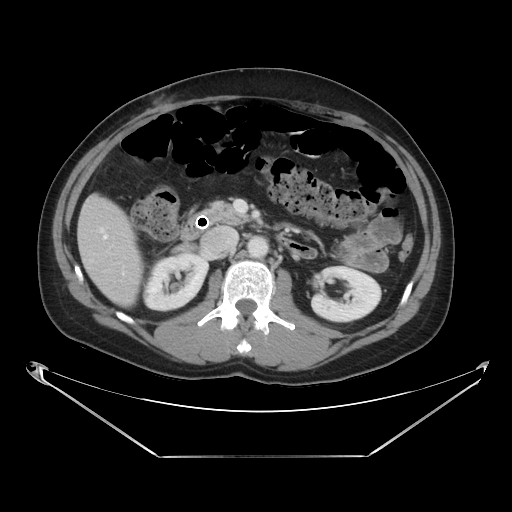
Computed tomography.

Pancreatic tumor: bbox(211, 202, 223, 211).
Pancreas: bbox(200, 200, 249, 225).